512x512 | Liver | CT scan slice
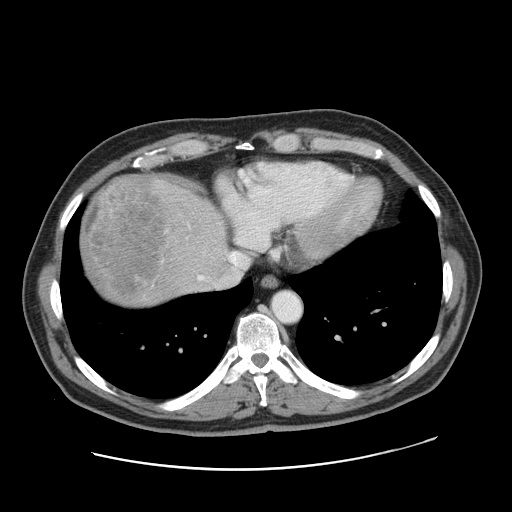 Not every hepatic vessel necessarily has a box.
Annotated regions:
- liver tumor: (x1=83, y1=177, x2=164, y2=294)
- hepatic vessel: (x1=216, y1=284, x2=218, y2=285), (x1=166, y1=228, x2=167, y2=231)